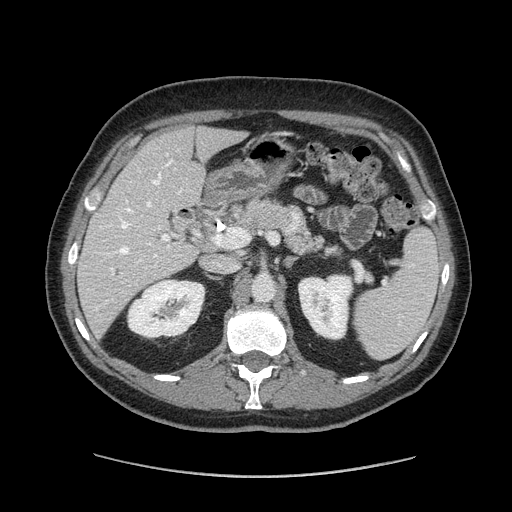

Computed tomography. The pancreas lies within (236,199,338,255).